Slice 53/155
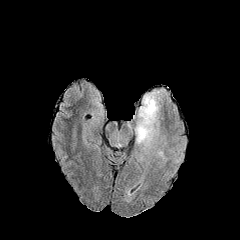
FLAIR MRI.
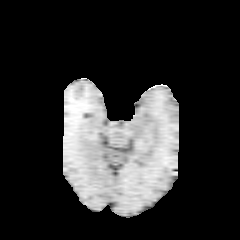
T1-weighted magnetic resonance of the same slice.
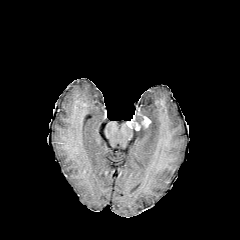
Post-contrast T1-weighted MR image.
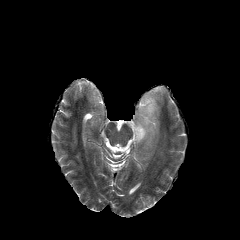
Same slice, T2-weighted MRI.
* enhancing tumor: region(127, 107, 151, 131)
* edema: region(157, 148, 167, 162); region(135, 88, 167, 154)